CT image, Slice 545 of 917

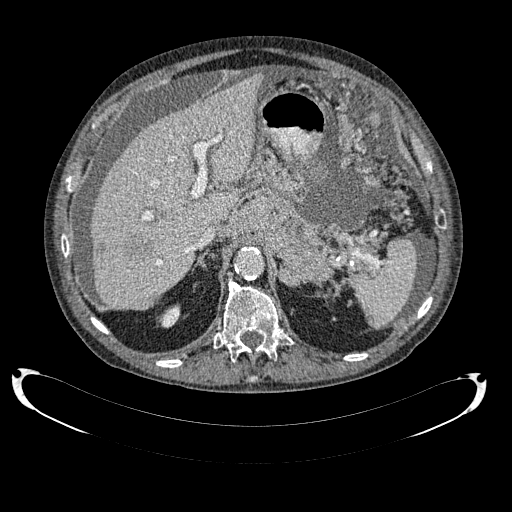

The liver lies within 90:73:262:309. The kidney is bounded by 160:306:179:327. 2 liver lesion regions are bounded by 125:235:152:259, 96:243:105:252.